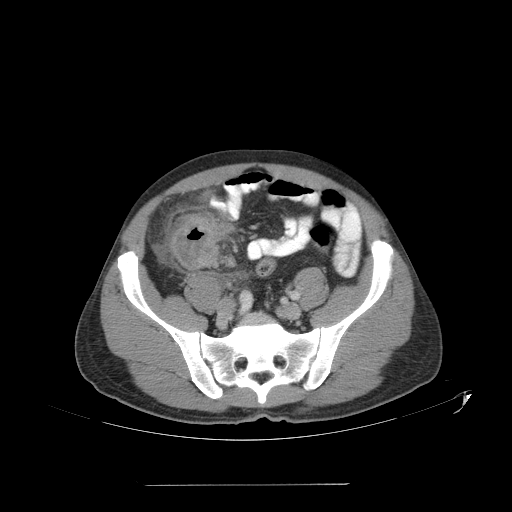 Computed tomography.

colon_tumor:
  - (171,214,224,271)